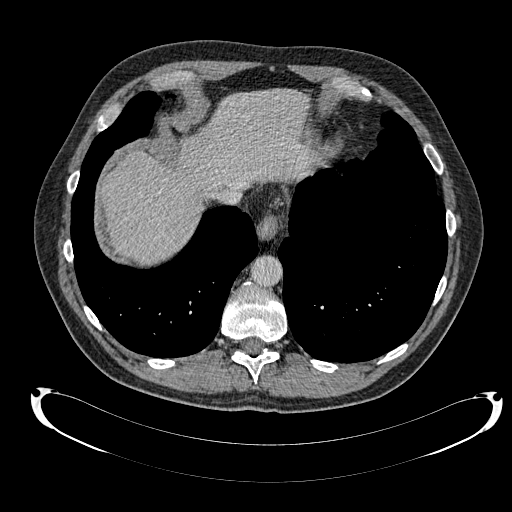 Liver. CT image. 512x512.
{"liver": ["region(101, 90, 313, 264)"]}